FLAIR MR image.
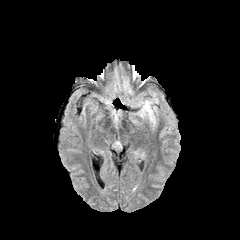
T1-weighted MR.
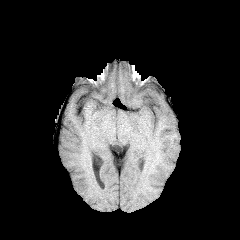
Post-contrast T1-weighted MR image.
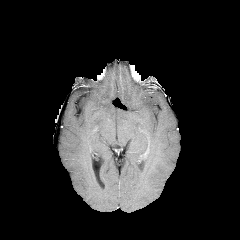
T2-weighted MR.
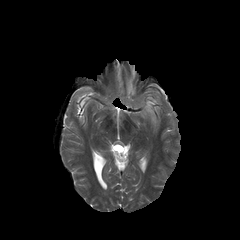
Brain. 240x240 px.
<segmentation>
  <edema>rect(136, 97, 157, 122)</edema>
</segmentation>